Field of view 700 mm wide, 3.27 mm slice spacing | Computed tomography

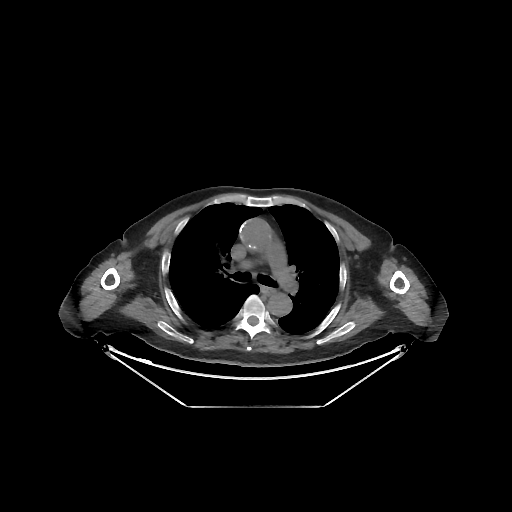

Bone: bounding box x1=390 y1=271 x2=409 y2=293, x1=101 y1=268 x2=119 y2=289, x1=340 y1=266 x2=346 y2=285, x1=236 y1=295 x2=273 y2=338, x1=165 y1=289 x2=181 y2=318, x1=317 y1=322 x2=354 y2=343, x1=246 y1=197 x2=272 y2=206, x1=158 y1=321 x2=193 y2=343, x1=312 y1=305 x2=340 y2=335.
Lung: bounding box x1=257 y1=274 x2=278 y2=287, x1=169 y1=202 x2=339 y2=334.